FLAIR MR.
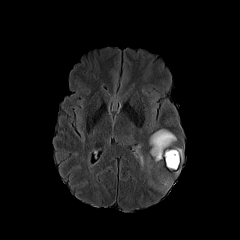
T1-weighted magnetic resonance.
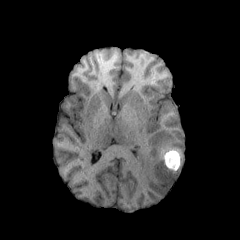
Post-contrast T1-weighted MR image.
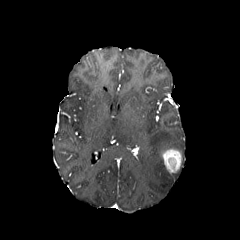
T2-weighted MRI.
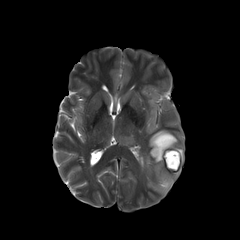
enhancing_tumor:
  - 162, 148, 182, 172
edema:
  - 149, 130, 176, 162
  - 160, 178, 172, 192